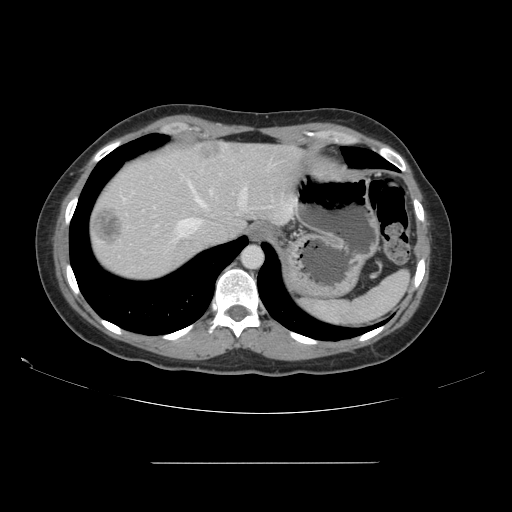 CT scan slice

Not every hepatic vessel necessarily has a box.
liver tumor: 94 206 122 243, 199 145 224 158 | hepatic vessel: 210 189 211 194, 194 193 204 206, 173 218 201 242, 122 197 126 201, 239 186 246 207, 188 182 194 191, 181 176 183 178